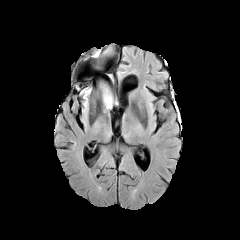
FLAIR magnetic resonance.
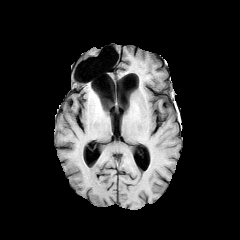
Same slice, T1-weighted magnetic resonance.
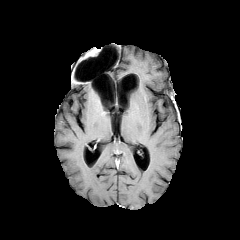
Same slice, post-contrast T1-weighted MR image.
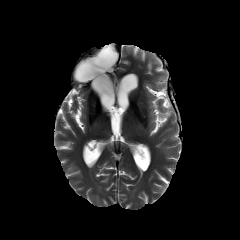
T2-weighted MRI of the same slice.
Brain
Edema — region(102, 88, 114, 109).